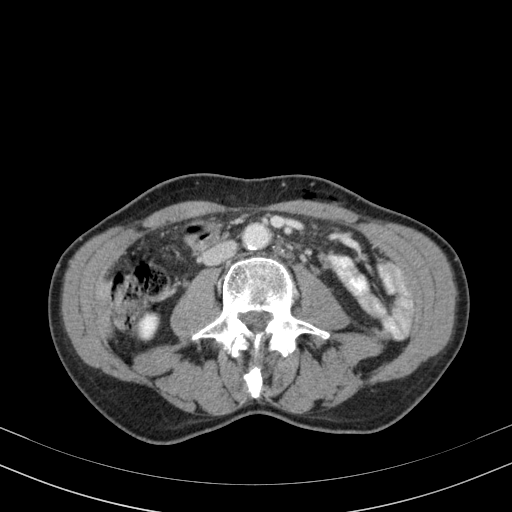 Abdomen; CT scan slice
{
  "kidney": [
    "141:317:155:336"
  ]
}